CT. Slice index 27.

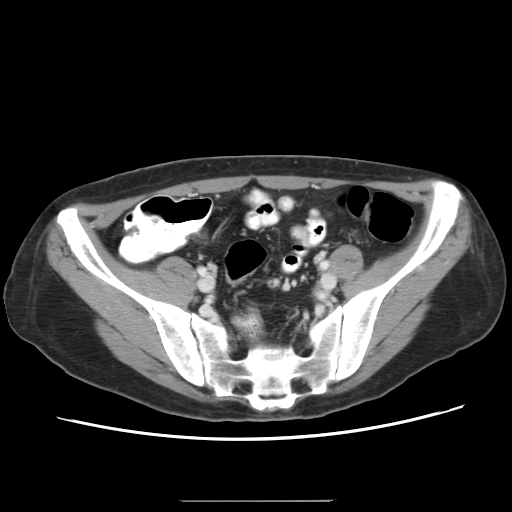
colon_tumor:
  - bbox(225, 268, 256, 286)